Image width 392 mm | Slice index 475 | Image size 512x512 | CT image
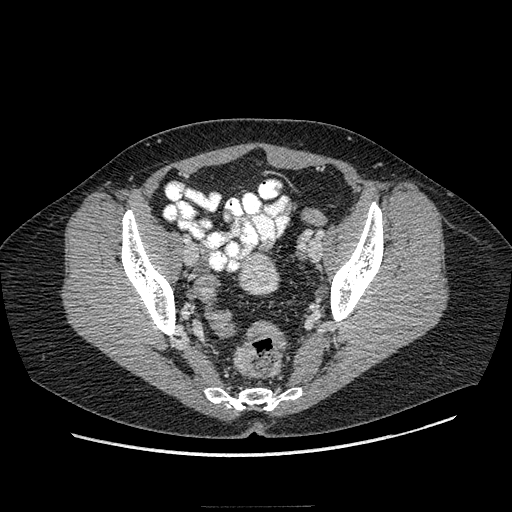

<segmentation>
  <colon_tumor>[235,347,255,374]</colon_tumor>
</segmentation>